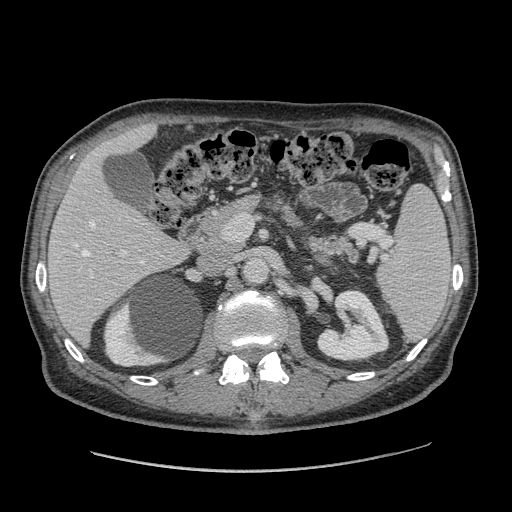

CT image
Segmented structures:
* pancreas: <box>202,194,261,254</box>, <box>279,205,300,230</box>, <box>306,237,358,260</box>